MRI slice
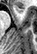 The anterior hippocampus appears at x1=15, y1=8, x2=22, y2=12.